CT image; Image size 512x512; Slice index 13
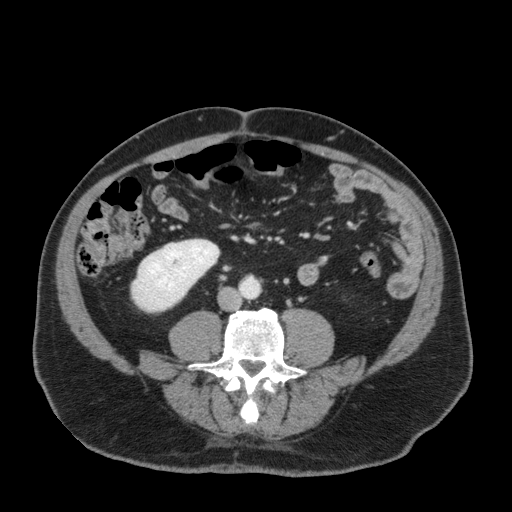 The kidney is at <box>132,239,218,311</box>.